Slice 49 of 58, CT scan slice

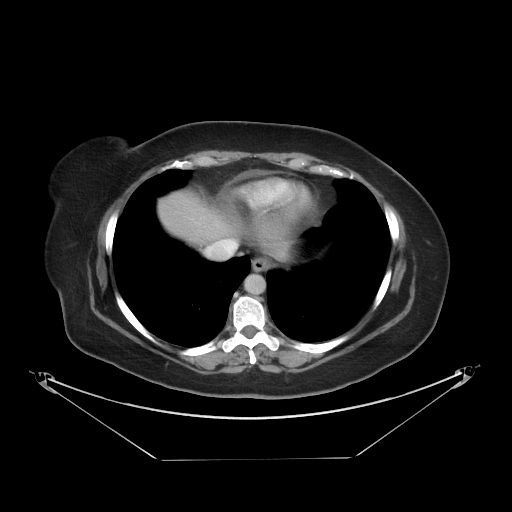
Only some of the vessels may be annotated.
The hepatic vessel lies within region(222, 240, 234, 251).